CT image, 512x512, Slice index 20, Field of view 380x380 mm

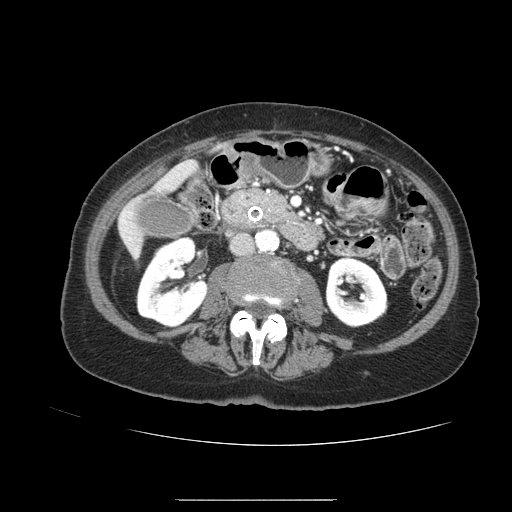

The pancreas appears at [x1=232, y1=190, x2=295, y2=218].